Liver. CT slice. 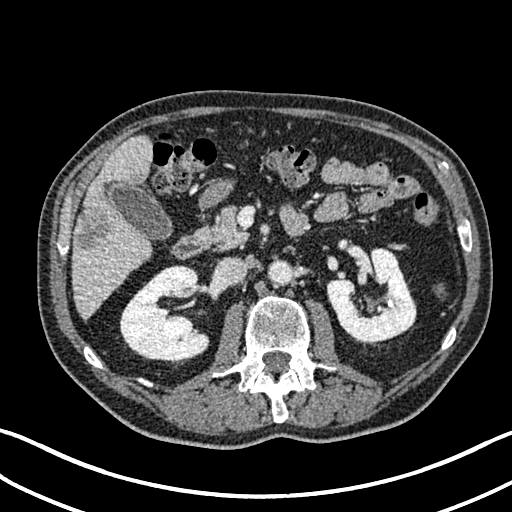 Findings:
• liver: box(72, 136, 152, 317)
• kidney: box(327, 246, 415, 341); box(121, 266, 216, 360)
• liver lesion: box(77, 207, 110, 250)